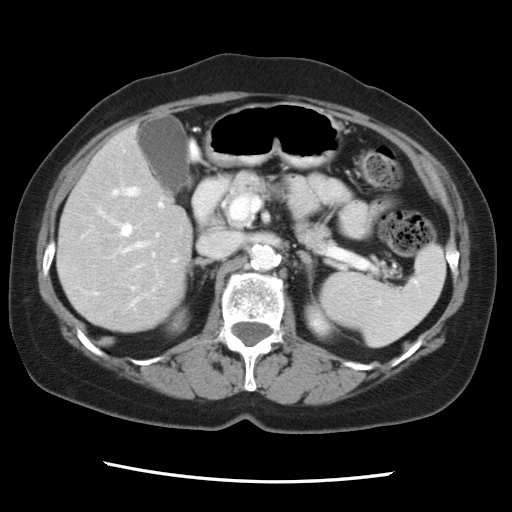
512x512. CT.

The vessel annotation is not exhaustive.
Hepatic vessel at bbox(129, 285, 136, 290); bbox(201, 233, 241, 256); bbox(129, 263, 143, 270); bbox(113, 240, 151, 256); bbox(152, 252, 155, 257); bbox(171, 258, 177, 263); bbox(128, 288, 154, 308); bbox(223, 193, 253, 222); bbox(102, 209, 131, 236); bbox(110, 186, 141, 197); bbox(155, 235, 158, 238).